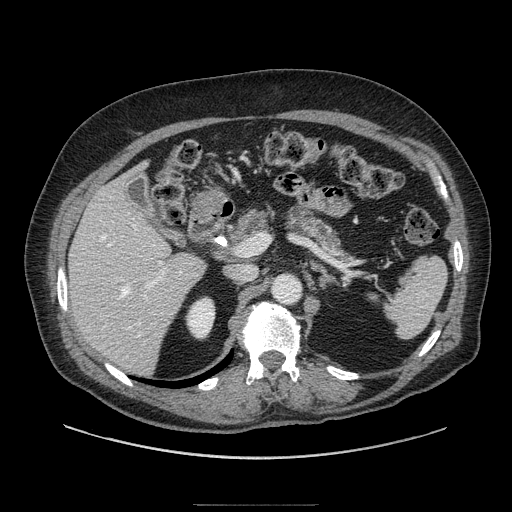
512x512 px | CT

{
  "pancreas": [
    "box=[285, 206, 350, 264]",
    "box=[232, 210, 269, 242]"
  ]
}